FLAIR magnetic resonance.
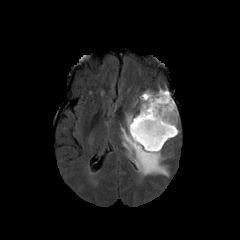
T1-weighted MR.
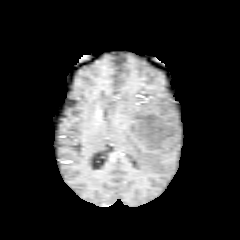
Post-contrast T1-weighted MR image.
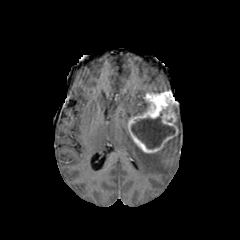
T2-weighted MRI.
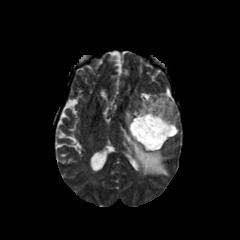
Head
Segmented structures:
* enhancing tumor: [x1=127, y1=89, x2=178, y2=153]
* non-enhancing tumor core: [x1=131, y1=117, x2=175, y2=148]
* edema: [x1=121, y1=127, x2=168, y2=176], [x1=137, y1=94, x2=146, y2=113]